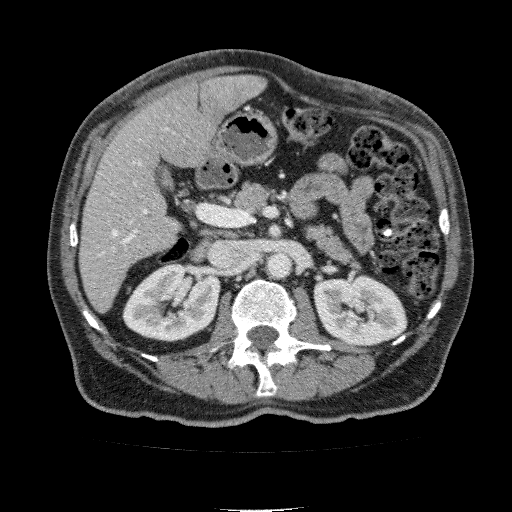
CT slice.

Liver at [x1=81, y1=75, x2=267, y2=312].
Kidney at [x1=124, y1=265, x2=219, y2=339], [x1=315, y1=277, x2=405, y2=344].